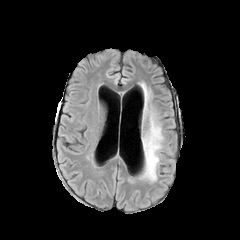
FLAIR MR image.
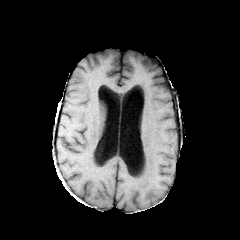
T1-weighted MR of the same slice.
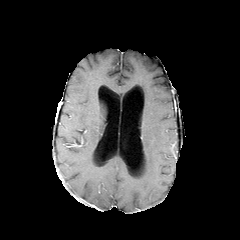
Post-contrast T1-weighted MRI.
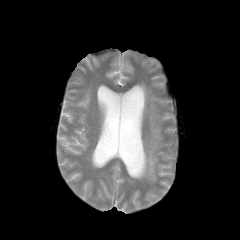
Same slice, T2-weighted MR.
Brain
{"edema": ["(x1=139, y1=82, x2=163, y2=181)"]}